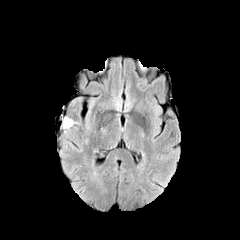
FLAIR magnetic resonance.
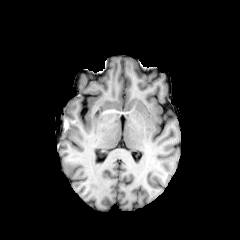
Same slice, T1-weighted MR image.
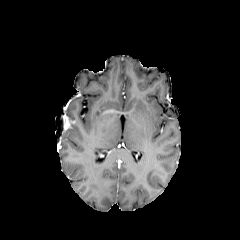
Post-contrast T1-weighted MRI.
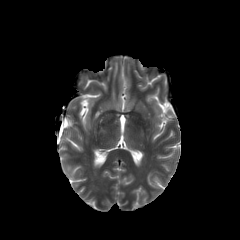
T2-weighted MR.
Head.
<segmentation>
  <edema>bbox(64, 127, 74, 136)</edema>
  <enhancing_tumor>bbox(63, 116, 71, 130)</enhancing_tumor>
</segmentation>